Slice 46 of 155, Head
FLAIR MR.
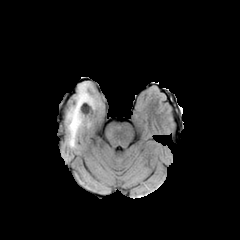
T1-weighted magnetic resonance.
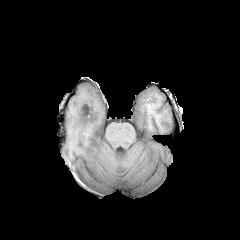
Post-contrast T1-weighted MRI.
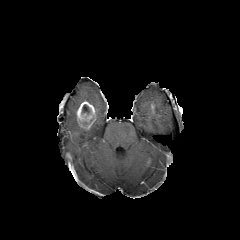
T2-weighted MRI.
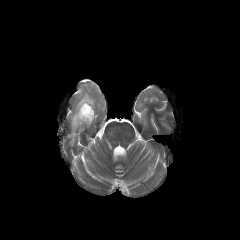
The edema is bounded by box(66, 82, 101, 147). The enhancing tumor is bounded by box(76, 100, 94, 126). The non-enhancing tumor core lies within box(82, 104, 89, 114).